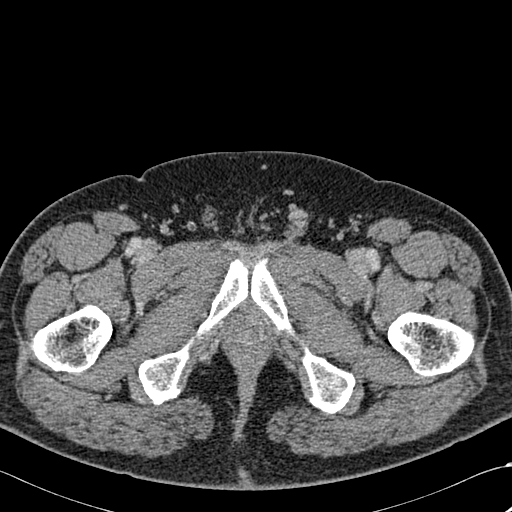

CT scan slice. 5 bone regions appear at (139, 342, 191, 404), (388, 312, 473, 376), (198, 259, 292, 336), (32, 305, 112, 372), (302, 348, 354, 413).